Slice index 82 | Brain
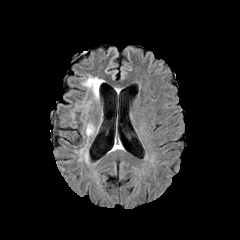
FLAIR MR.
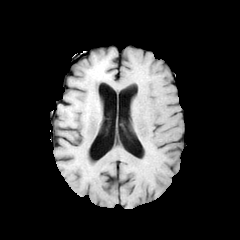
T1-weighted magnetic resonance of the same slice.
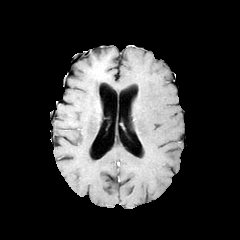
Post-contrast T1-weighted MR.
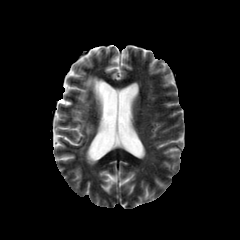
T2-weighted magnetic resonance.
Edema: bounding box (x1=79, y1=144, x2=89, y2=162), (x1=79, y1=75, x2=104, y2=142).